Computed tomography | Slice index 400 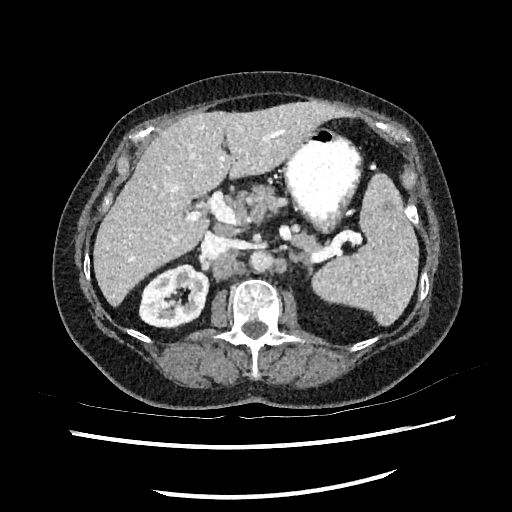

The liver is bounded by bbox=[93, 102, 354, 304]. The kidney is bounded by bbox=[140, 265, 207, 326].